Slice 24 of 36; MR 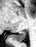
The posterior hippocampus is bounded by left=13, top=30, right=26, bottom=41.